Field of view 240 mm wide, 1.00 mm slice spacing; 240x240 px; Slice 81/155
FLAIR magnetic resonance.
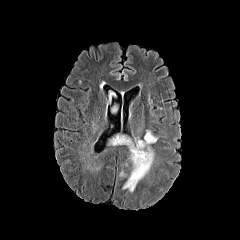
T1-weighted MRI.
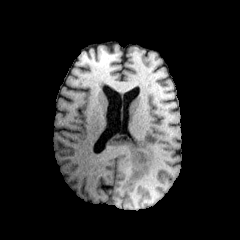
Post-contrast T1-weighted MR image.
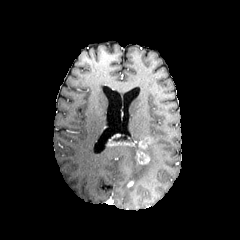
T2-weighted MR.
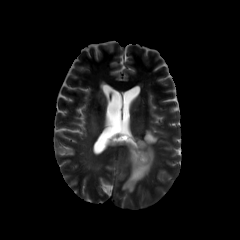
Enhancing tumor: bounding box x1=106 y1=136 x2=151 y2=164.
Edema: bounding box x1=145 y1=129 x2=158 y2=143, x1=122 y1=144 x2=154 y2=191.
Non-enhancing tumor core: bounding box x1=112 y1=133 x2=131 y2=142.